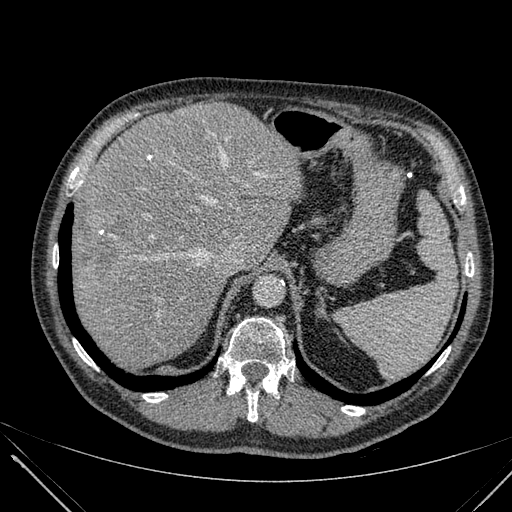
CT image
{
  "liver_lesion": [
    "(97, 242, 118, 273)",
    "(119, 224, 127, 236)"
  ],
  "liver": [
    "(72, 103, 302, 367)"
  ]
}